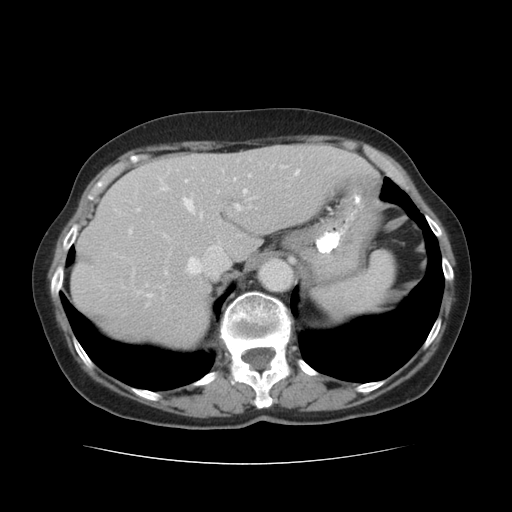

CT; Image size 512x512
lung: left=291, top=290, right=298, bottom=313; left=299, top=177, right=443, bottom=382; left=214, top=287, right=234, bottom=316; left=66, top=245, right=74, bottom=265; left=60, top=291, right=214, bottom=390 | bone: left=424, top=319, right=440, bottom=348; left=51, top=223, right=79, bottom=299; left=86, top=178, right=105, bottom=200; left=442, top=257, right=453, bottom=280; left=193, top=291, right=291, bottom=407; left=425, top=215, right=442, bottom=238; left=385, top=165, right=397, bottom=177; left=131, top=388, right=160, bottom=400; left=295, top=358, right=317, bottom=375; left=398, top=176, right=409, bottom=188; left=73, top=336, right=92, bottom=369; left=355, top=381, right=384, bottom=392 | liver: left=72, top=144, right=378, bottom=350